CT image
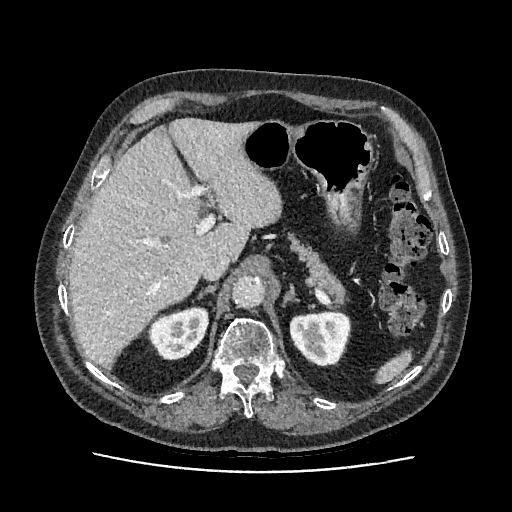

<segmentation>
  <kidney>x1=151, y1=308, x2=207, y2=358; x1=290, y1=313, x2=349, y2=365</kidney>
  <liver>x1=69, y1=119, x2=280, y2=368</liver>
</segmentation>